FLAIR magnetic resonance.
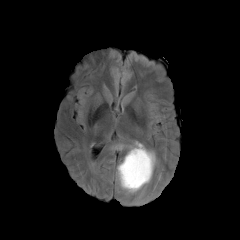
T1-weighted MR.
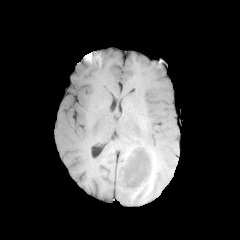
Post-contrast T1-weighted magnetic resonance.
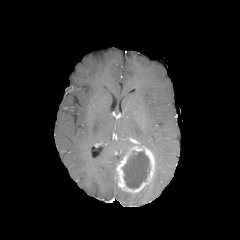
T2-weighted MR.
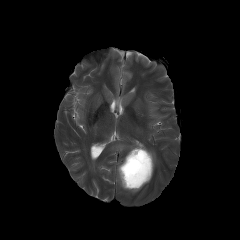
Brain
Annotated regions:
* enhancing tumor: (116, 147, 154, 192)
* non-enhancing tumor core: (121, 151, 150, 189)
* edema: (127, 140, 145, 149)